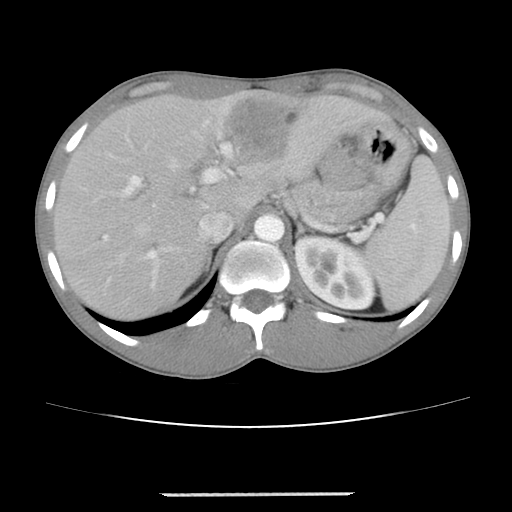 Abdomen | CT | 512x512 px
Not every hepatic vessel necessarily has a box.
hepatic_vessel:
  - box(123, 176, 141, 194)
  - box(191, 188, 193, 191)
  - box(223, 144, 231, 154)
  - box(150, 251, 157, 258)
  - box(203, 167, 228, 183)
liver_tumor:
  - box(227, 98, 298, 158)